FLAIR MR image.
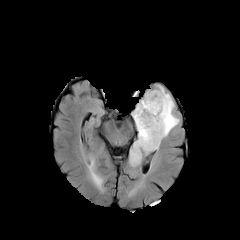
T1-weighted MRI.
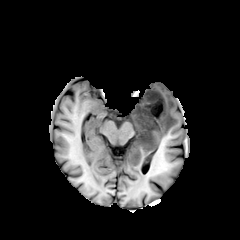
Post-contrast T1-weighted MRI.
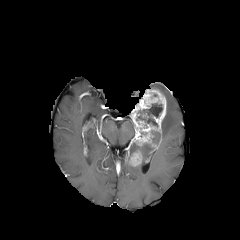
T2-weighted MR.
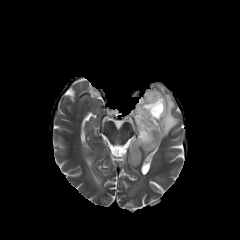
Head. 240x240 px.
<segmentation>
  <non-enhancing_tumor_core>box=[136, 116, 157, 127]; box=[147, 104, 162, 117]</non-enhancing_tumor_core>
  <edema>box=[130, 142, 154, 154]; box=[153, 84, 179, 145]</edema>
  <enhancing_tumor>box=[131, 89, 166, 145]</enhancing_tumor>
</segmentation>